Image size 240x240 | Brain | Slice index 66 | Field of view 240x240 mm
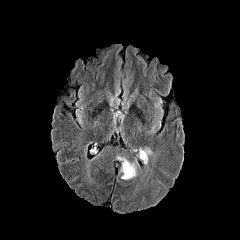
FLAIR MRI.
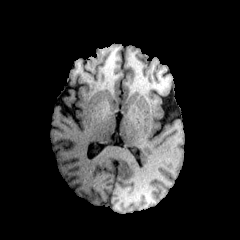
T1-weighted magnetic resonance of the same slice.
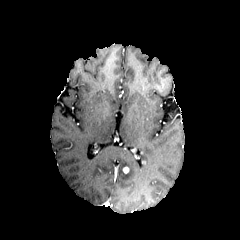
Post-contrast T1-weighted MR.
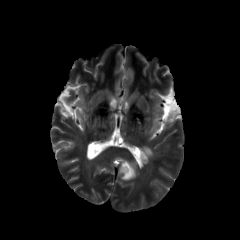
Same slice, T2-weighted MR image.
3 edema regions are located at (left=118, top=157, right=138, bottom=180), (left=148, top=121, right=159, bottom=133), (left=139, top=147, right=152, bottom=164).